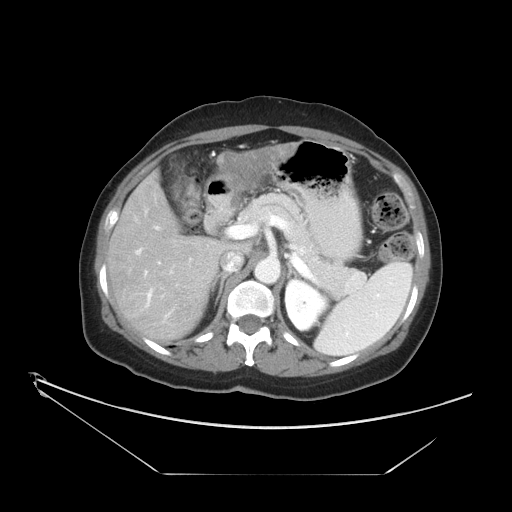 512x512; CT slice
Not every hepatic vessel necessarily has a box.
liver tumor: 228:152:283:164 | hepatic vessel: 146:291:151:304, 145:272:146:273, 136:249:141:254